FLAIR MRI.
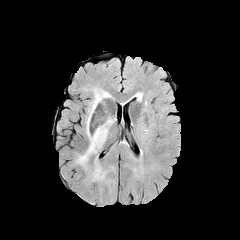
T1-weighted MR.
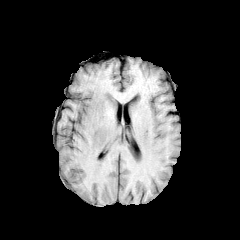
Post-contrast T1-weighted MRI.
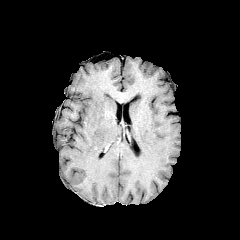
T2-weighted MRI.
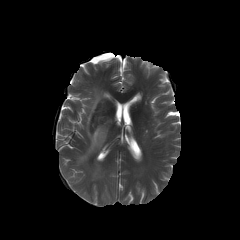
Brain
2 edema regions appear at bbox=[92, 162, 105, 180]; bbox=[76, 87, 111, 166].